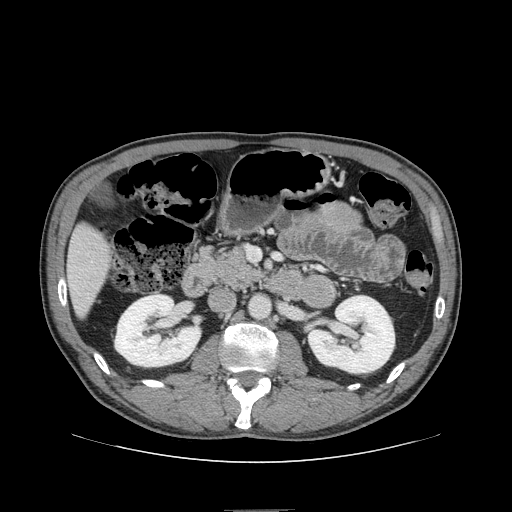 512x512 px, CT image

pancreas:
  - [198,246,263,288]